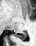
Medial temporal lobe | MRI slice
Posterior hippocampus: (x1=14, y1=32, x2=26, y2=39).